CT slice

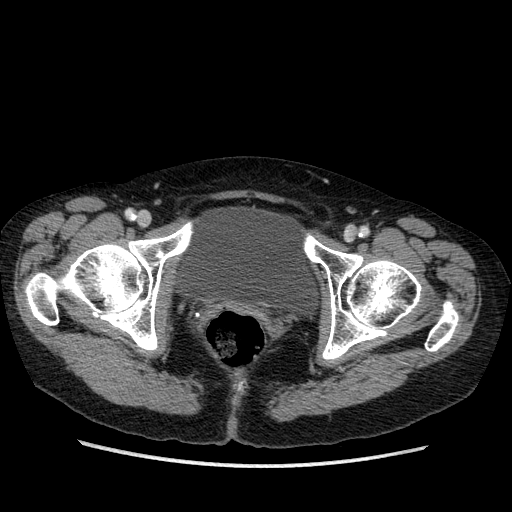 Urinary bladder: {"x1": 173, "y1": 206, "x2": 322, "y2": 320}.